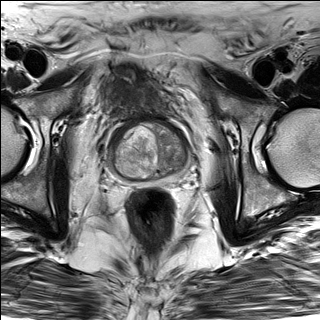
T2-weighted MR.
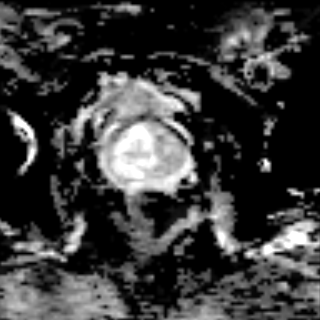
Same slice, ADC MRI.
Pelvis
The prostate transition zone lies within <box>113,121,186,179</box>. The prostate peripheral zone is located at <box>107,136,188,187</box>.